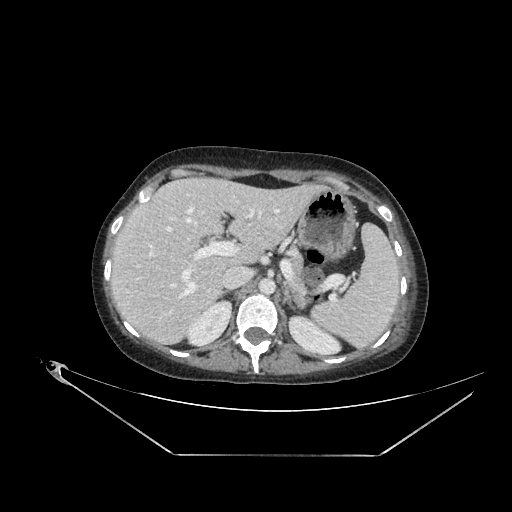
CT image
liver:
  - <bbox>110, 182, 326, 343</bbox>
kidney:
  - <bbox>185, 302, 231, 345</bbox>
  - <bbox>289, 317, 339, 354</bbox>